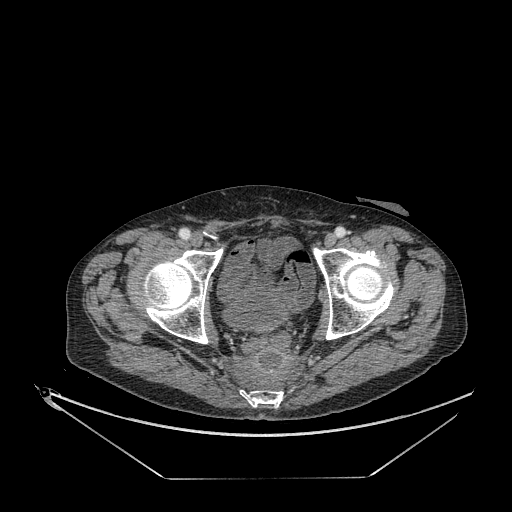

CT slice. 512x512. Pelvis.
The urinary bladder lies within [222,240,290,332].